CT image, Image size 512x512, Slice 39/127 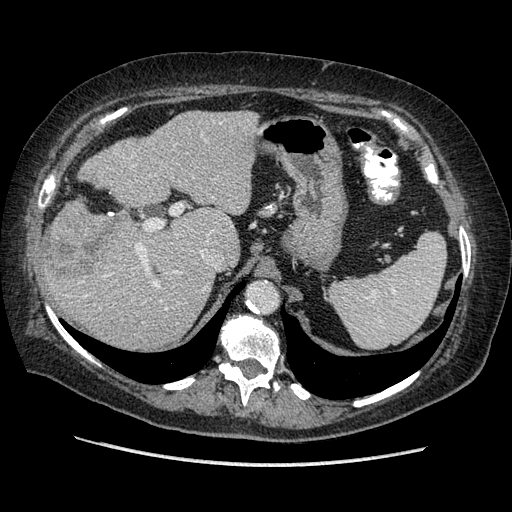 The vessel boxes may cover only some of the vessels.
Liver tumor at (49, 206, 121, 274).
Hepatic vessel at (154, 279, 157, 286), (136, 244, 147, 265), (170, 203, 184, 215), (145, 218, 163, 229).